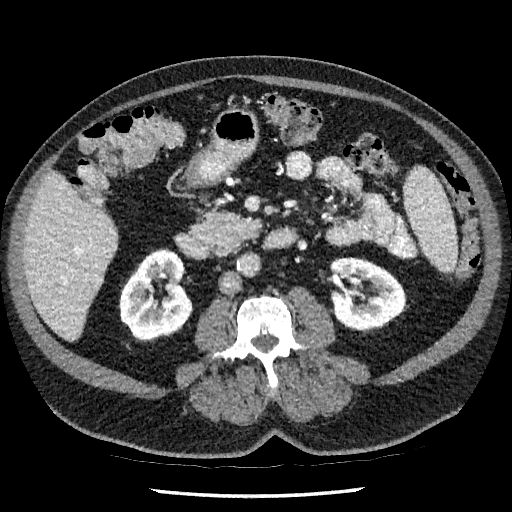
CT slice. 512x512 px.
kidney:
  - 120 250 191 338
  - 332 258 404 329
liver:
  - 24 171 117 340